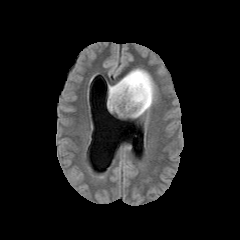
FLAIR MR image.
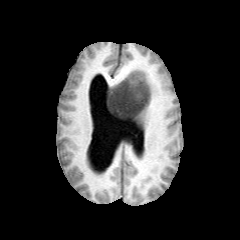
T1-weighted MR.
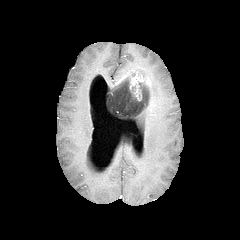
Same slice, post-contrast T1-weighted MRI.
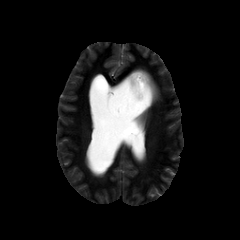
Same slice, T2-weighted MRI.
Head
The enhancing tumor is at 127, 70, 152, 101. The non-enhancing tumor core is located at 107, 79, 150, 121. The edema is at 124, 66, 161, 119.